512x512; CT image; Field of view 432x432 mm

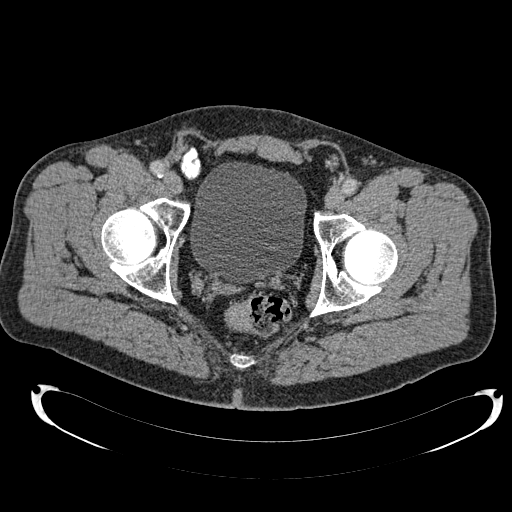 Urinary bladder = bbox=[190, 161, 306, 283].